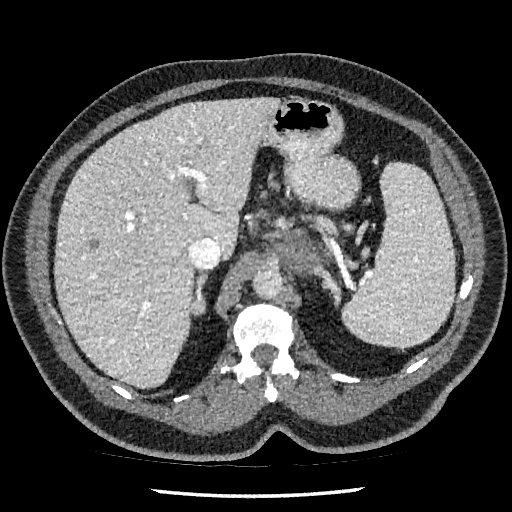

Liver | CT image

Liver — bbox(54, 98, 278, 387).
Liver lesion — bbox(88, 240, 98, 248).